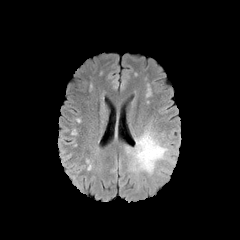
FLAIR MR image.
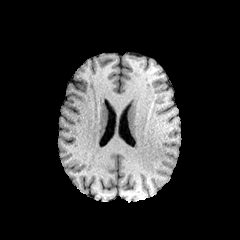
T1-weighted magnetic resonance.
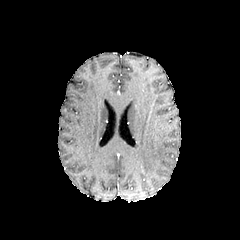
Post-contrast T1-weighted MRI.
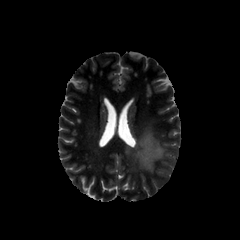
T2-weighted magnetic resonance of the same slice.
240x240. Head.
Edema — bbox(125, 129, 167, 172).